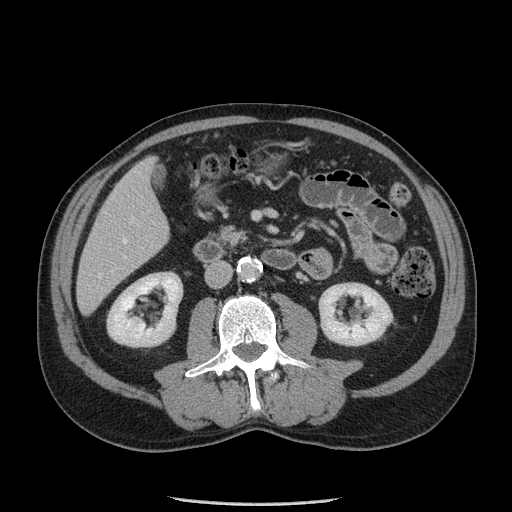 512x512 px | CT scan slice

Annotated regions:
- pancreas: [x1=213, y1=225, x2=248, y2=246]